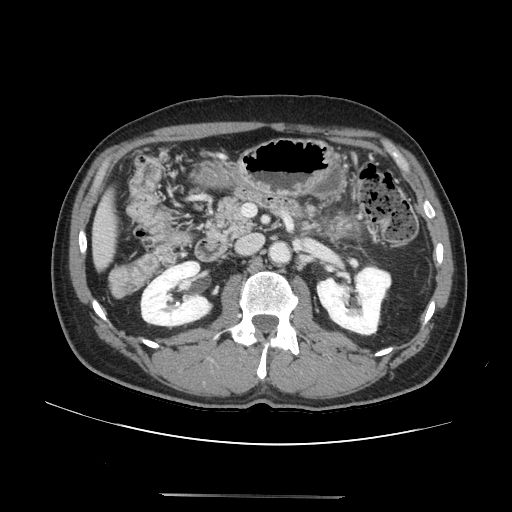

Abdomen. CT scan slice. 512x512 px.
<segmentation>
  <pancreas>bbox(331, 218, 358, 236); bbox(207, 195, 253, 243)</pancreas>
</segmentation>